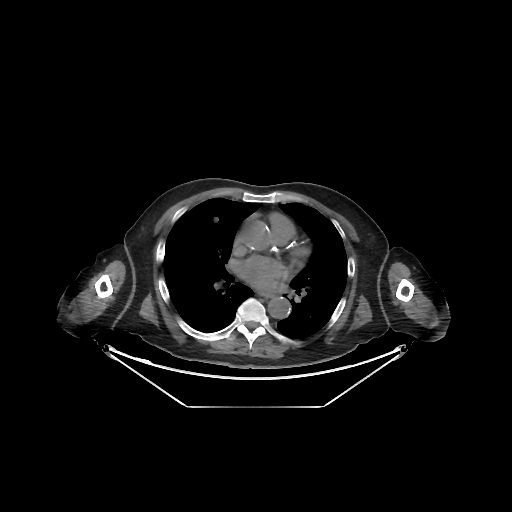
Thorax; Computed tomography
lung: bbox=[163, 198, 262, 332]; bbox=[277, 202, 347, 339] | bone: bbox=[348, 259, 354, 275]; bbox=[159, 280, 168, 300]; bbox=[331, 300, 345, 323]; bbox=[396, 279, 414, 301]; bbox=[243, 192, 278, 202]; bbox=[157, 243, 164, 260]; bbox=[95, 274, 112, 297]; bbox=[178, 299, 292, 348]